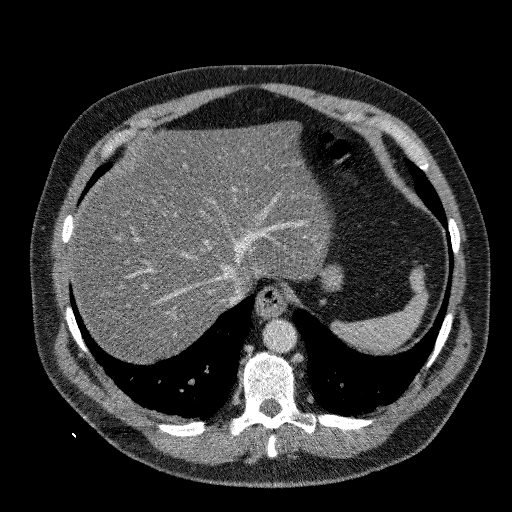

Liver. Computed tomography.
{"liver": ["x1=69 y1=121 x2=327 y2=362"]}